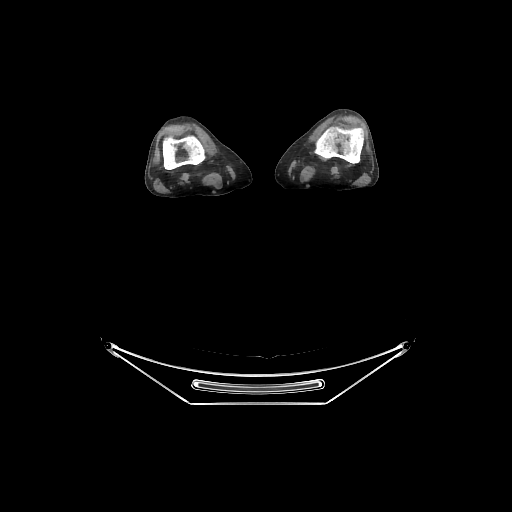
512x512 px; CT

Bone at bbox=[315, 127, 363, 163]; bbox=[163, 136, 204, 169].